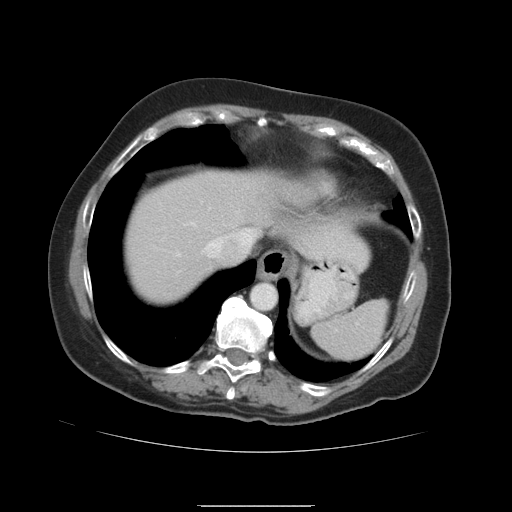
512x512 px; Computed tomography; Liver
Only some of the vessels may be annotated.
Hepatic vessel: bounding box region(206, 228, 256, 257); region(193, 223, 195, 226); region(177, 252, 180, 256); region(209, 228, 213, 230); region(223, 222, 236, 226).